CT scan slice | Image width 403 mm 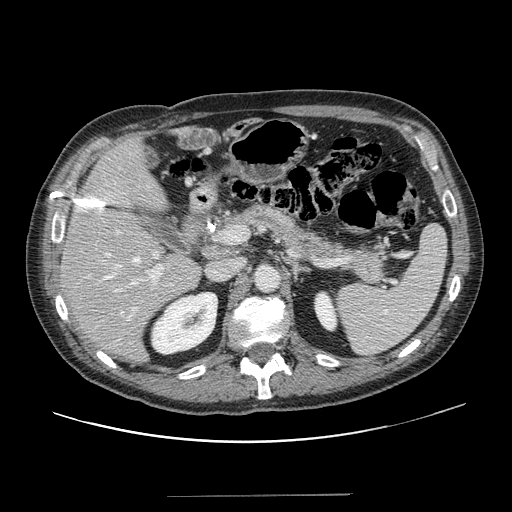
Pancreas = (188,203,387,287).